Head.
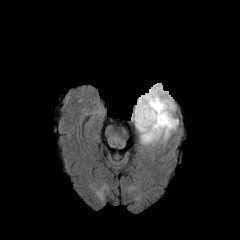
FLAIR MR.
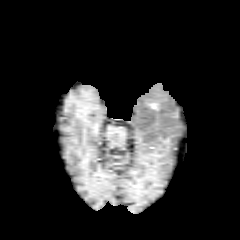
T1-weighted magnetic resonance of the same slice.
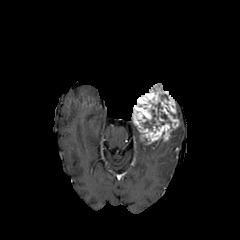
Post-contrast T1-weighted magnetic resonance.
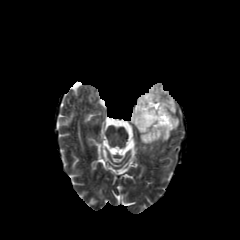
T2-weighted MR of the same slice.
<segmentation>
  <edema><bbox>137, 127, 177, 147</bbox></edema>
  <non-enhancing_tumor_core><bbox>143, 121, 156, 130</bbox>, <bbox>149, 101, 171, 124</bbox></non-enhancing_tumor_core>
  <enhancing_tumor><bbox>132, 85, 178, 143</bbox></enhancing_tumor>
</segmentation>